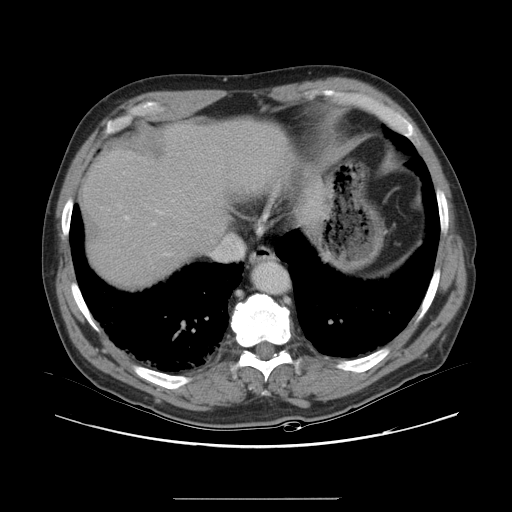
CT slice

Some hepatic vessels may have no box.
2 hepatic vessel regions are located at [125,216,128,219], [165,254,170,256].